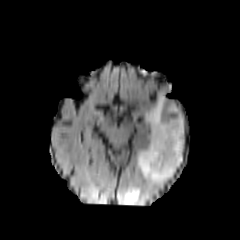
FLAIR MR.
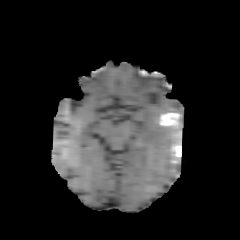
T1-weighted MR.
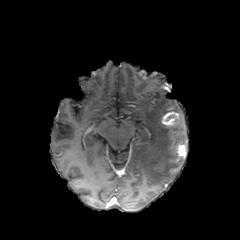
Post-contrast T1-weighted MR.
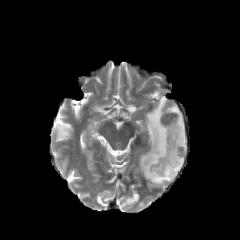
T2-weighted magnetic resonance of the same slice.
Brain
Annotated regions:
- non-enhancing tumor core: <bbox>169, 116, 184, 162</bbox>
- enhancing tumor: <bbox>172, 141, 187, 161</bbox>, <bbox>162, 112, 180, 126</bbox>
- edema: <bbox>135, 90, 184, 186</bbox>, <bbox>124, 191, 139, 204</bbox>